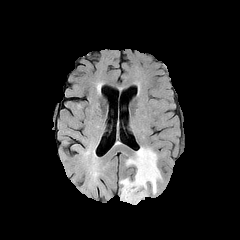
FLAIR magnetic resonance.
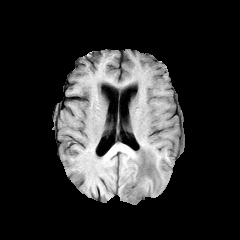
T1-weighted MR image.
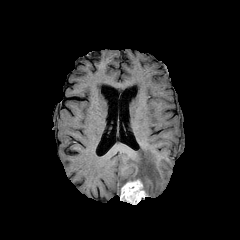
Post-contrast T1-weighted magnetic resonance.
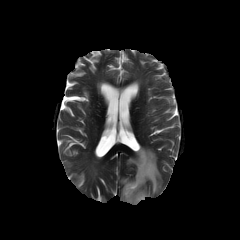
T2-weighted MR image.
{
  "edema": [
    "126 147 161 194"
  ],
  "enhancing_tumor": [
    "120 179 147 204"
  ]
}